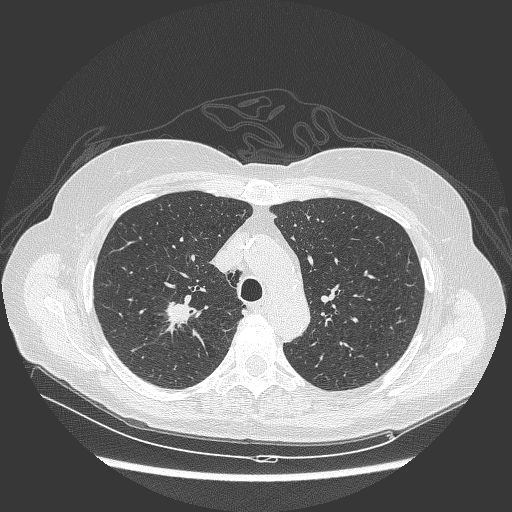

Lung; CT slice

lung_tumor:
  - (left=160, top=300, right=193, bottom=334)